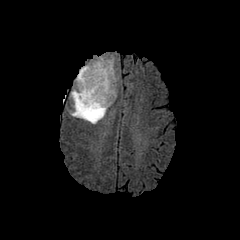
FLAIR magnetic resonance.
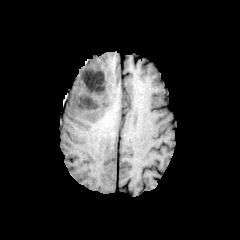
T1-weighted magnetic resonance of the same slice.
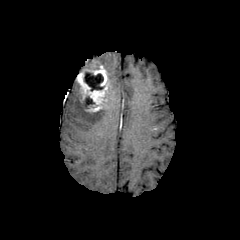
Post-contrast T1-weighted MR of the same slice.
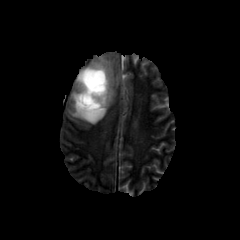
T2-weighted MR.
Brain.
<segmentation>
  <enhancing_tumor>left=76, top=60, right=110, bottom=112</enhancing_tumor>
  <edema>left=68, top=57, right=114, bottom=124</edema>
  <non-enhancing_tumor_core>left=81, top=96, right=94, bottom=106; left=84, top=72, right=103, bottom=90</non-enhancing_tumor_core>
</segmentation>